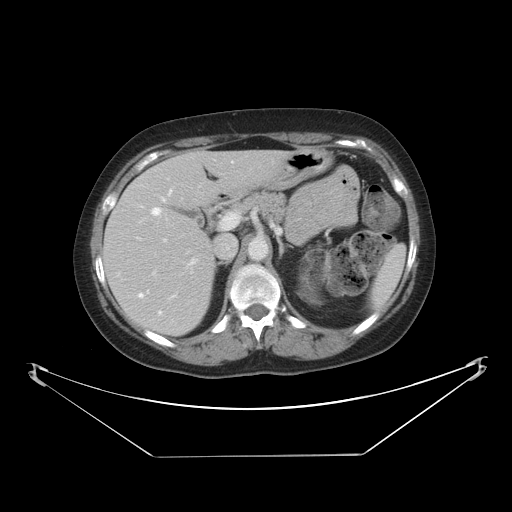 CT. 512x512 px.

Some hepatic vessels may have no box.
{
  "hepatic_vessel": [
    "(left=139, top=293, right=143, bottom=297)",
    "(left=158, top=311, right=161, bottom=313)",
    "(left=152, top=208, right=160, bottom=215)",
    "(left=168, top=191, right=170, bottom=194)",
    "(left=164, top=239, right=166, bottom=241)",
    "(left=147, top=291, right=148, bottom=292)",
    "(left=162, top=197, right=165, bottom=201)"
  ]
}